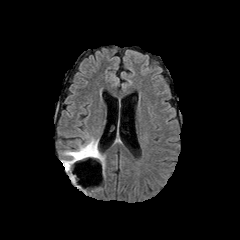
FLAIR MRI.
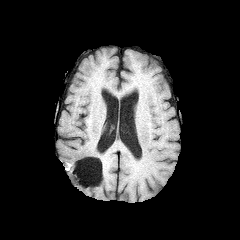
T1-weighted MRI.
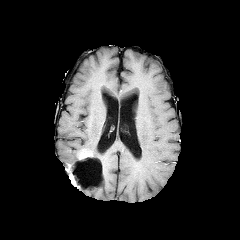
Post-contrast T1-weighted magnetic resonance.
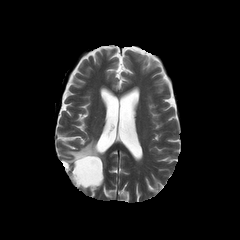
Same slice, T2-weighted MRI.
Brain. 240x240.
The edema appears at x1=61, y1=131, x2=97, y2=173. The non-enhancing tumor core appears at x1=75, y1=144, x2=103, y2=162. The enhancing tumor lies within x1=78, y1=149, x2=93, y2=159.